Head, Slice 74/155
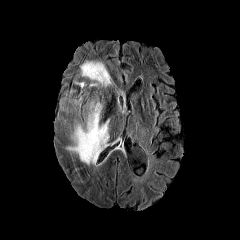
FLAIR MR image.
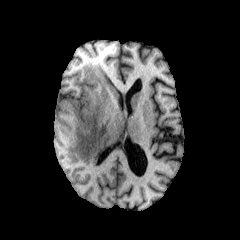
T1-weighted magnetic resonance.
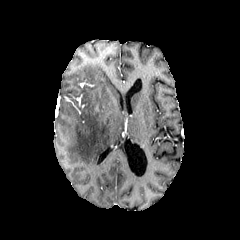
Post-contrast T1-weighted magnetic resonance.
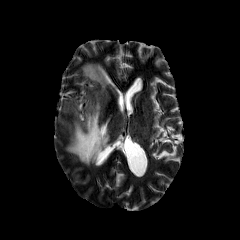
T2-weighted magnetic resonance.
Edema: bounding box bbox=[85, 95, 99, 104]; bbox=[80, 61, 111, 89]; bbox=[59, 89, 110, 165].
Non-enhancing tumor core: bounding box bbox=[80, 101, 102, 126].